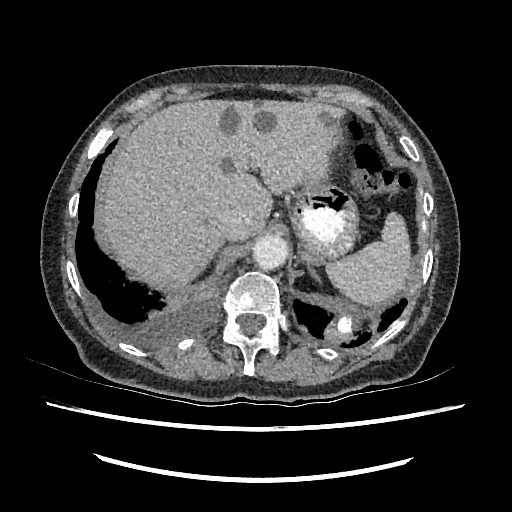

512x512. CT.
<segmentation>
  <liver_lesion>box=[221, 105, 240, 134]; box=[253, 110, 276, 132]; box=[321, 112, 333, 125]; box=[220, 161, 234, 174]</liver_lesion>
  <liver>box=[104, 100, 345, 285]</liver>
</segmentation>